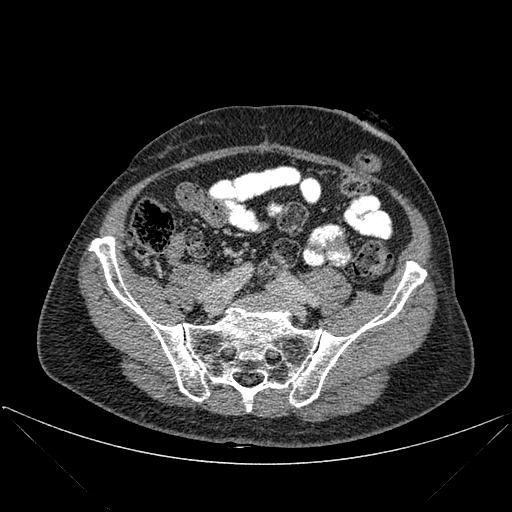
CT
Bone = rect(89, 236, 426, 411).